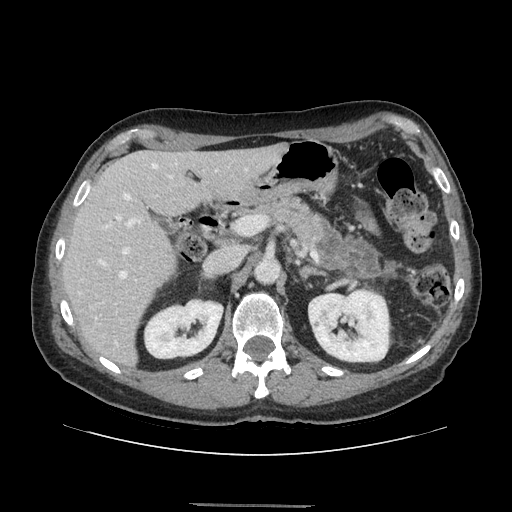
CT scan slice, 512x512 px
The pancreas lies within (260, 199, 324, 244).